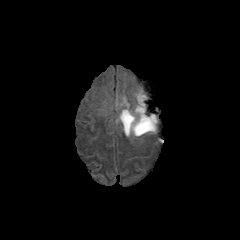
FLAIR MR.
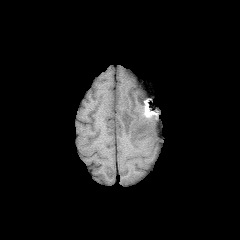
Same slice, T1-weighted magnetic resonance.
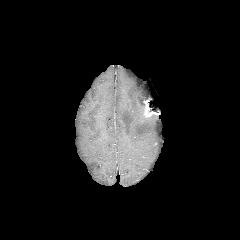
Same slice, post-contrast T1-weighted MR image.
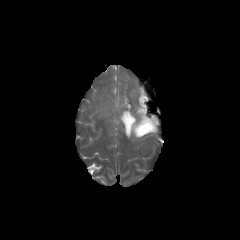
T2-weighted MRI.
Head; Image size 240x240
The edema is at left=116, top=90, right=157, bottom=139. The non-enhancing tumor core is located at left=136, top=111, right=155, bottom=133.